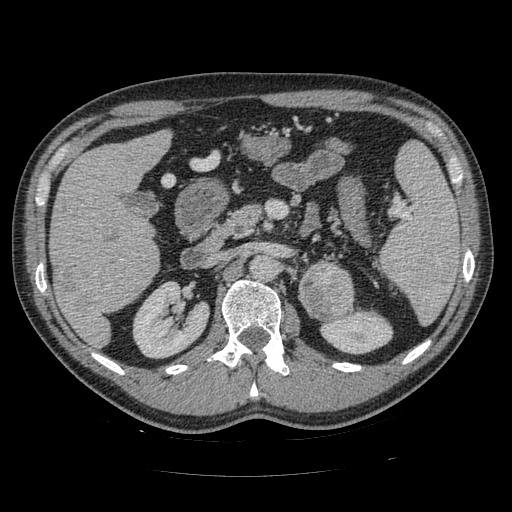 CT slice, Image size 512x512
<segmentation>
  <pancreatic_tumor>box(299, 263, 354, 320)</pancreatic_tumor>
  <pancreas>box(226, 204, 260, 235)</pancreas>
</segmentation>